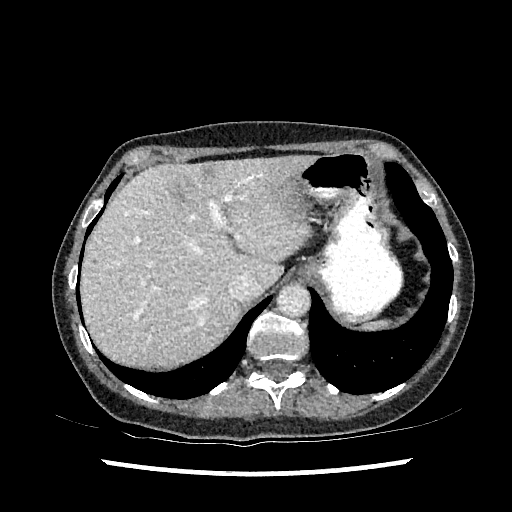 CT scan slice.

liver:
  - {"x1": 80, "y1": 156, "x2": 317, "y2": 366}
focal_liver_lesion:
  - {"x1": 170, "y1": 178, "x2": 196, "y2": 205}
  - {"x1": 206, "y1": 166, "x2": 217, "y2": 177}
  - {"x1": 274, "y1": 173, "x2": 301, "y2": 212}